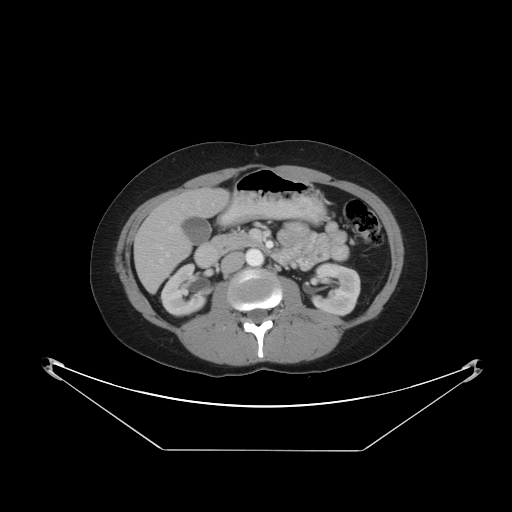 Computed tomography.
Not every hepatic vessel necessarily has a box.
4 hepatic vessel regions appear at <bbox>166, 253, 168, 256</bbox>, <bbox>159, 259, 162, 261</bbox>, <bbox>169, 226, 176, 231</bbox>, <bbox>197, 201, 198, 204</bbox>.